Slice 33/81, CT scan slice
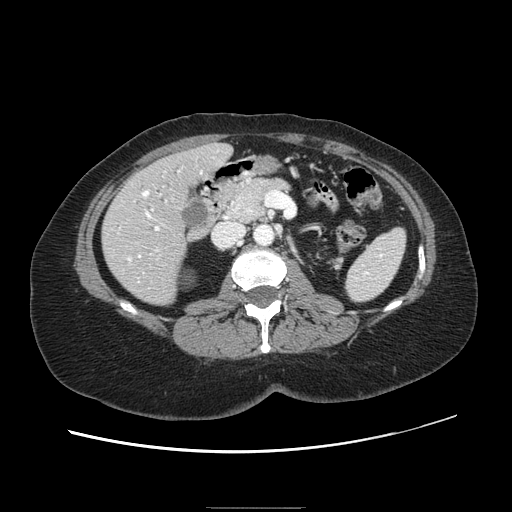

pancreas: l=334, t=259, r=342, b=267; l=220, t=178, r=290, b=222 | pancreatic tumor: l=232, t=197, r=262, b=219